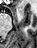

MRI slice
Anterior hippocampus at bbox=[18, 8, 21, 11].